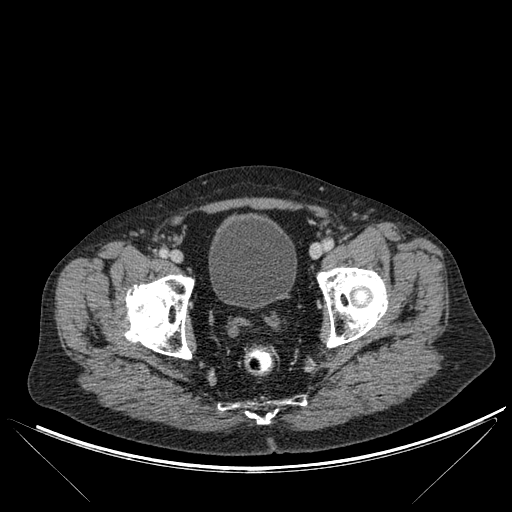
Computed tomography
The urinary bladder is bounded by region(209, 213, 296, 307). 5 bone regions are located at region(245, 402, 277, 424); region(317, 267, 387, 347); region(289, 401, 306, 405); region(218, 405, 234, 410); region(123, 275, 193, 359).